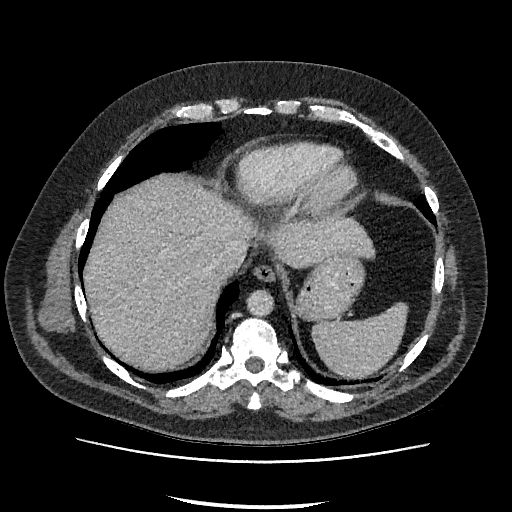
CT, Image size 512x512
2 liver regions are bounded by x1=86 y1=179 x2=260 y2=366, x1=271 y1=219 x2=374 y2=267.